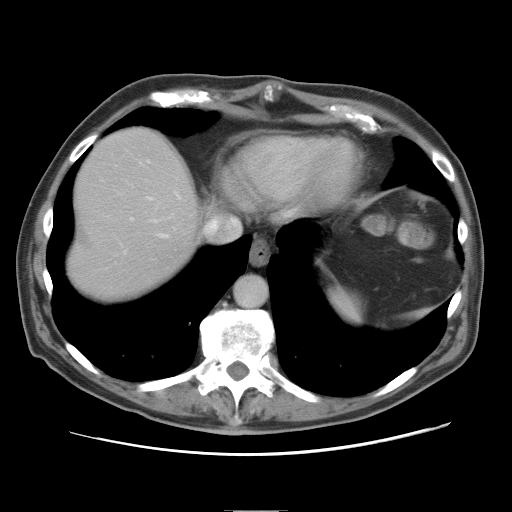 CT scan slice | Abdomen

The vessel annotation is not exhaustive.
4 hepatic vessel regions are bounded by [x1=131, y1=218, x2=133, y2=220], [x1=159, y1=234, x2=168, y2=237], [x1=148, y1=197, x2=151, y2=199], [x1=154, y1=220, x2=158, y2=222].